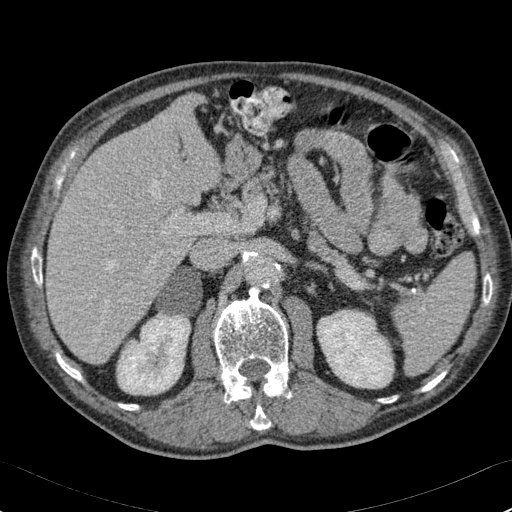 CT
Annotated regions:
• liver: x1=47 y1=94 x2=218 y2=363
• kidney: x1=117 y1=314 x2=190 y2=394, x1=317 y1=310 x2=393 y2=388